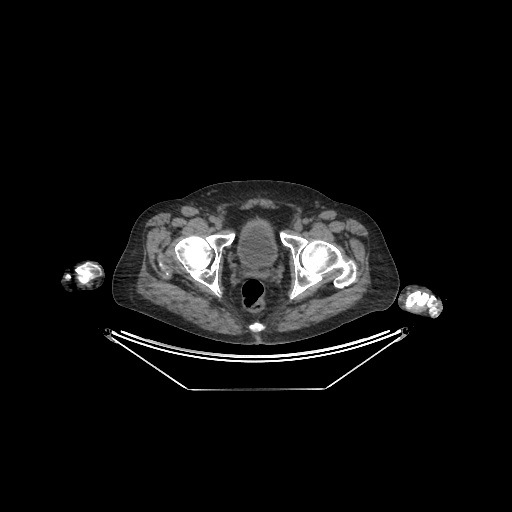

Computed tomography. 512x512.
Urinary bladder: bounding box 236:216:277:269.